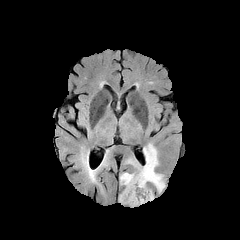
FLAIR MR image.
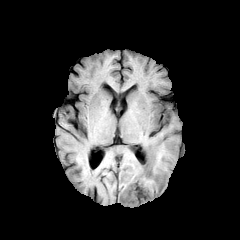
T1-weighted MR.
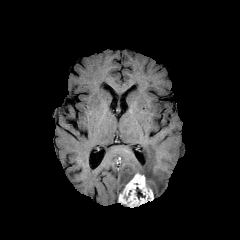
Post-contrast T1-weighted MR.
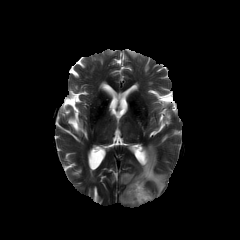
T2-weighted MR.
240x240 px. Head.
The enhancing tumor appears at left=119, top=173, right=153, bottom=207. 2 edema regions are located at left=120, top=172, right=134, bottom=184; left=124, top=143, right=165, bottom=193.